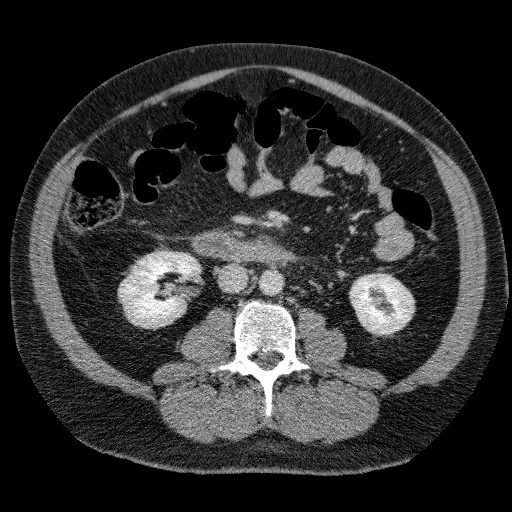 Abdomen; CT
Annotated regions:
- kidney: 350,274,413,333; 120,252,200,326